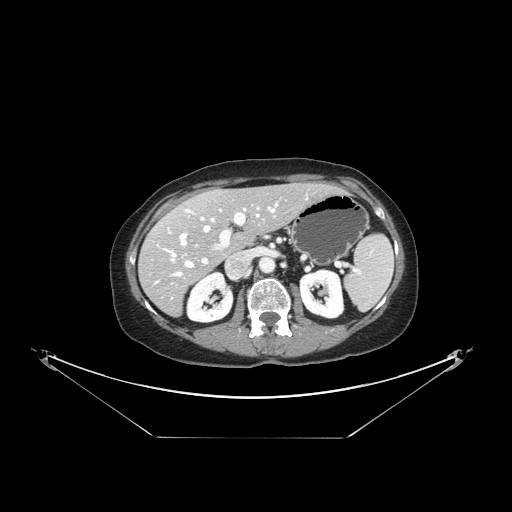
Liver | CT slice
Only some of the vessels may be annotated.
6 hepatic vessel regions are bounded by box=[220, 231, 228, 245]; box=[269, 207, 274, 211]; box=[234, 213, 244, 223]; box=[203, 259, 206, 262]; box=[180, 234, 185, 244]; box=[204, 226, 208, 230].